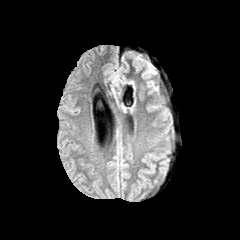
FLAIR MR image.
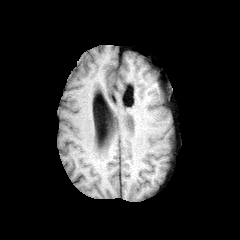
Same slice, T1-weighted MR.
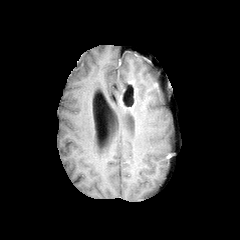
Post-contrast T1-weighted magnetic resonance.
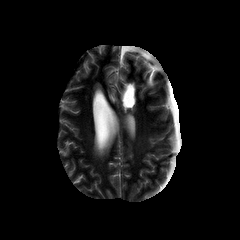
T2-weighted magnetic resonance.
Image size 240x240.
edema:
  - <bbox>111, 72, 118, 85</bbox>
  - <bbox>143, 68, 153, 79</bbox>